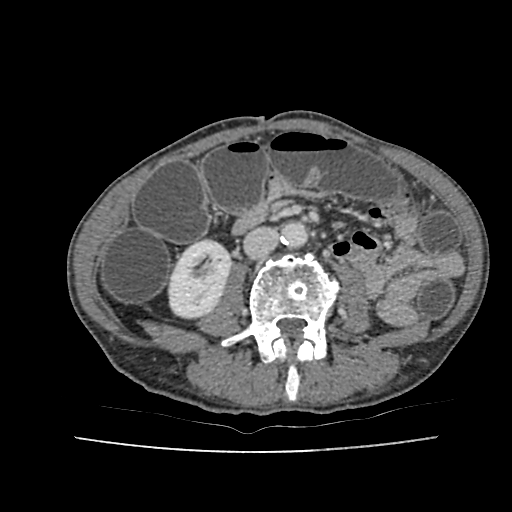
CT scan slice

kidney:
  - rect(169, 241, 230, 316)